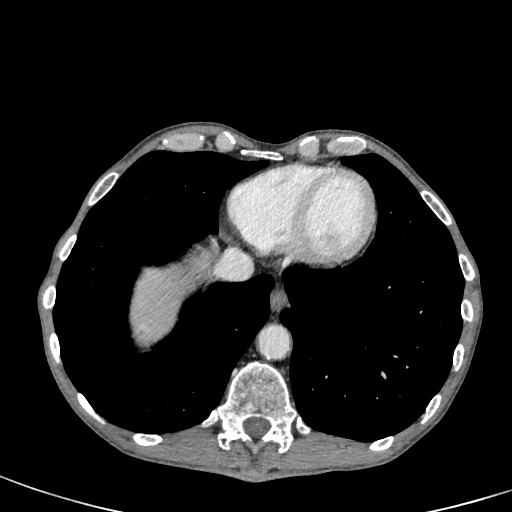
Liver. Computed tomography.

<segmentation>
  <liver><bbox>130, 257, 203, 344</bbox></liver>
</segmentation>